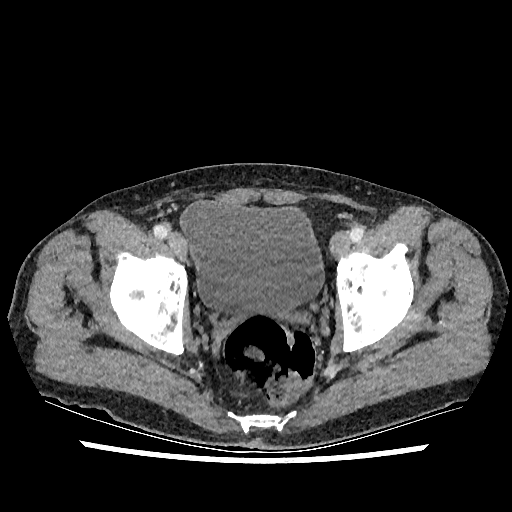 CT image; Pelvis
{"urinary_bladder": ["(x1=182, y1=200, x2=324, y2=332)"]}